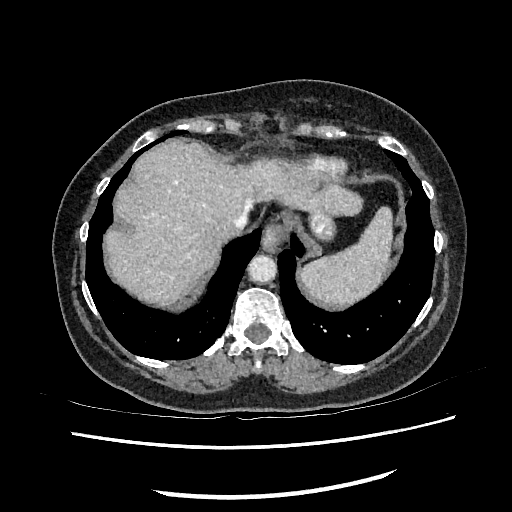 CT. Liver.

liver:
  - box=[106, 141, 360, 301]